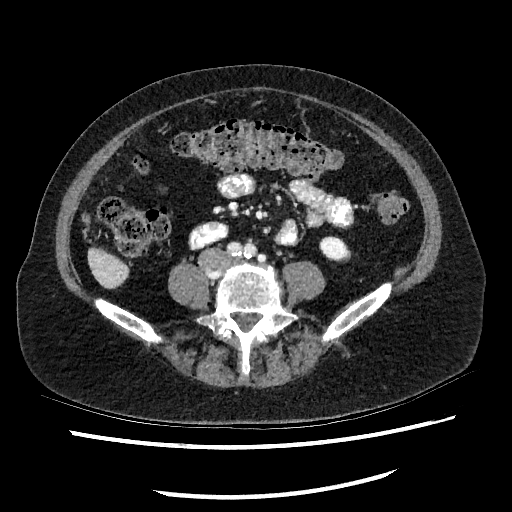
CT slice. The kidney is bounded by x1=321, y1=238, x2=346, y2=258. The liver appears at x1=87, y1=248, x2=127, y2=286.